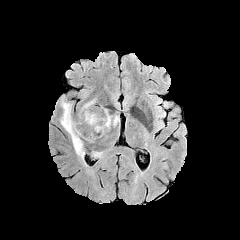
FLAIR MR.
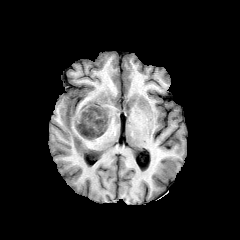
T1-weighted MRI of the same slice.
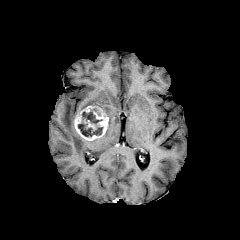
Post-contrast T1-weighted MRI.
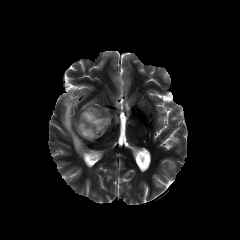
T2-weighted MR of the same slice.
Head. 240x240.
Edema: 60:98:84:158, 92:151:103:157, 113:114:119:126, 83:99:95:108, 104:108:112:129.
Enhancing tumor: 74:106:108:140.
Non-enhancing tumor core: 82:106:101:123, 78:123:92:136, 93:127:103:135.